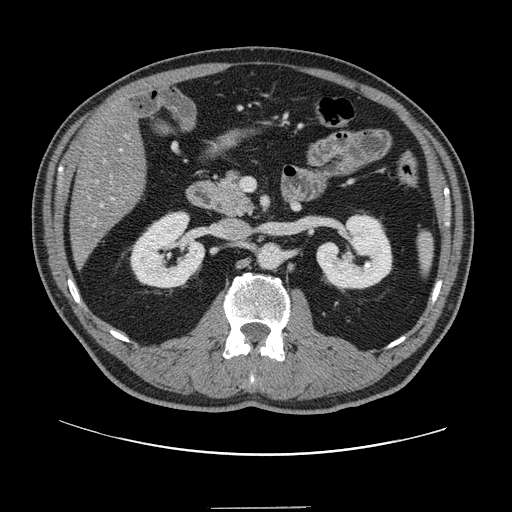
CT slice | Liver
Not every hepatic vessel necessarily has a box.
The liver tumor is bounded by 71 208 90 222. 7 hepatic vessel regions are bounded by 96 181 98 182, 111 198 114 200, 104 160 105 162, 125 136 128 137, 101 204 102 206, 93 224 95 226, 120 149 121 150.